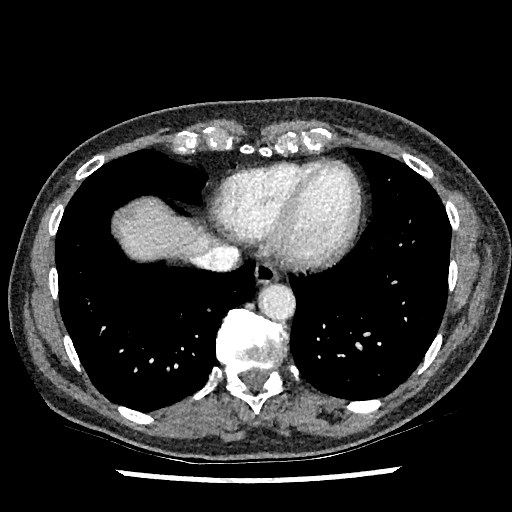

CT slice. Liver.
Liver: bounding box box(113, 198, 217, 259).